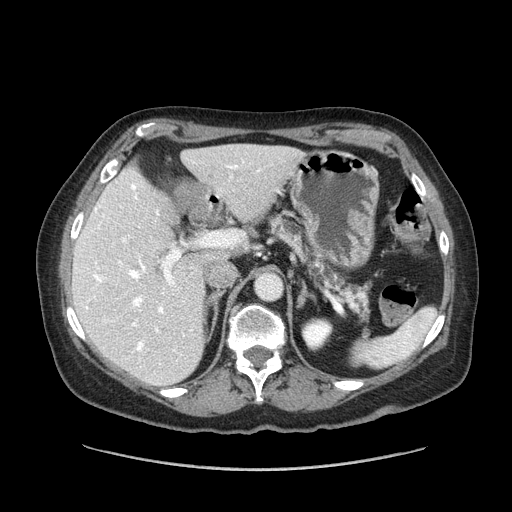 CT scan slice
pancreatic tumor: bbox(270, 217, 282, 226) | pancreas: bbox(270, 218, 369, 322)